Image size 240x240, Brain, Slice index 109
FLAIR MR image.
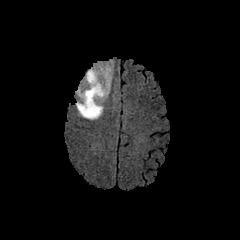
T1-weighted MR image.
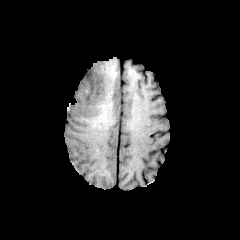
Post-contrast T1-weighted MR.
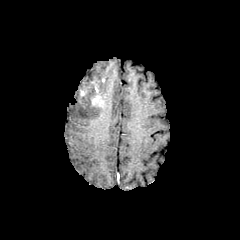
T2-weighted magnetic resonance.
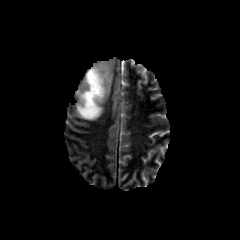
{
  "enhancing_tumor": [
    "(88, 76, 104, 96)"
  ],
  "edema": [
    "(76, 66, 111, 120)"
  ]
}